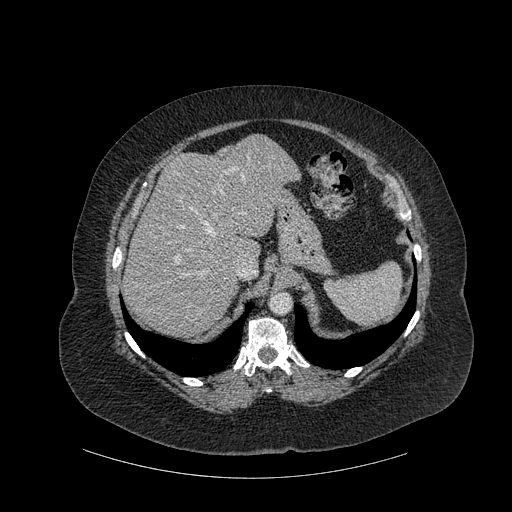 CT slice.

8 bone regions are located at <bbox>125, 332, 144, 357</bbox>, <bbox>112, 248, 121, 267</bbox>, <bbox>401, 211, 410, 219</bbox>, <bbox>183, 378, 202, 385</bbox>, <bbox>234, 318, 309, 375</bbox>, <bbox>414, 244, 421, 260</bbox>, <bbox>345, 367, 361, 376</bbox>, <bbox>405, 311, 419, 335</bbox>. The liver appears at <bbox>122, 134, 299, 337</bbox>. 2 lung regions are bounded by <bbox>294, 280, 416, 368</bbox>, <bbox>122, 303, 253, 376</bbox>.